Slice index 129
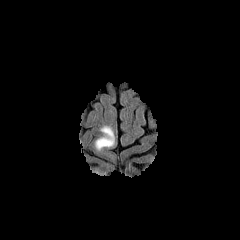
FLAIR MR.
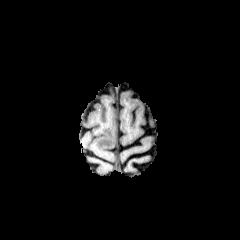
T1-weighted MRI of the same slice.
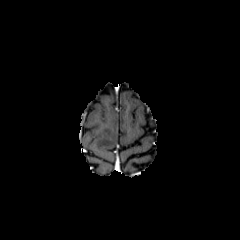
Post-contrast T1-weighted MR of the same slice.
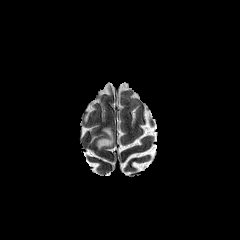
T2-weighted MRI of the same slice.
Findings:
- edema: (96, 127, 114, 149)